CT scan slice; Image width 381 mm 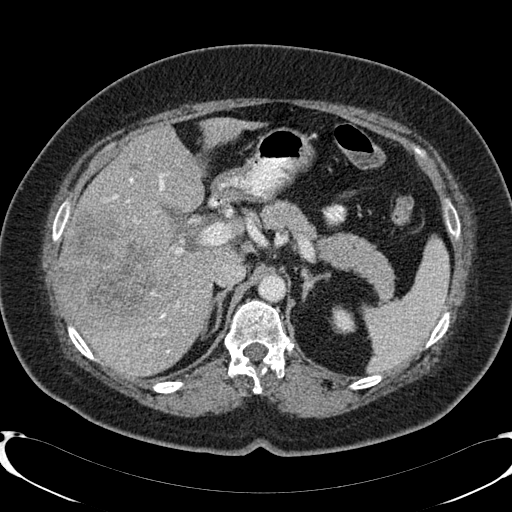

Segmented structures:
- kidney: (334, 310, 352, 330)
- hepatic lesion: (56, 212, 177, 330)
- liver: (56, 127, 237, 375), (228, 220, 244, 234), (199, 118, 261, 147)